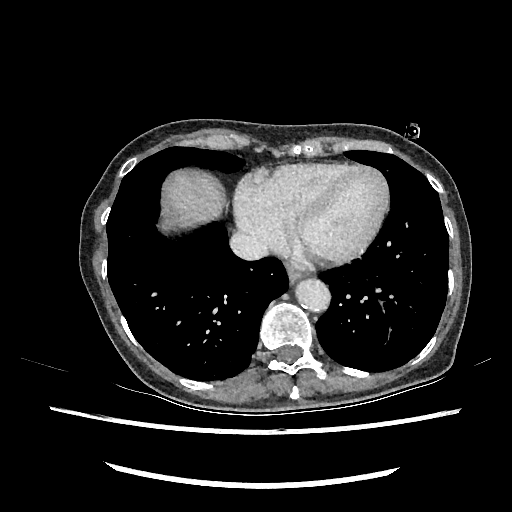

Computed tomography
<segmentation>
  <liver>[x1=169, y1=173, x2=221, y2=223]</liver>
</segmentation>